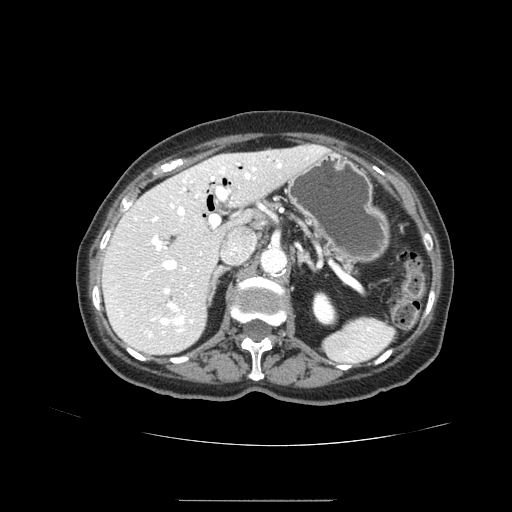 CT
Pancreas at (322,241,351,269).